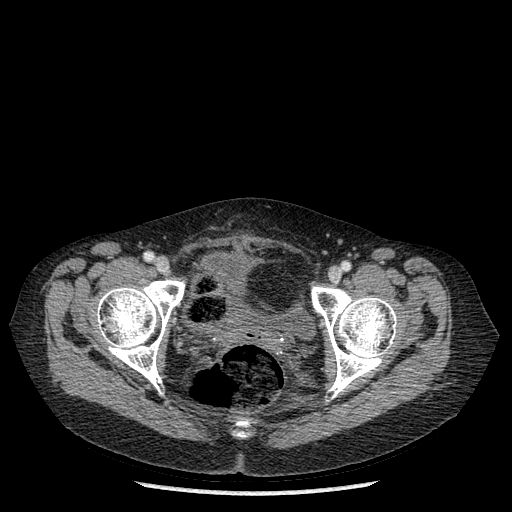 CT slice. 512x512. Pelvis.

Urinary bladder: (left=196, top=250, right=299, bottom=344).
Bone: (left=311, top=286, right=398, bottom=400), (left=236, top=421, right=248, bottom=427), (left=236, top=431, right=246, bottom=437), (left=94, top=278, right=185, bottom=393).